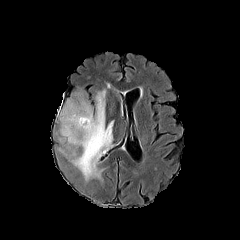
FLAIR MRI.
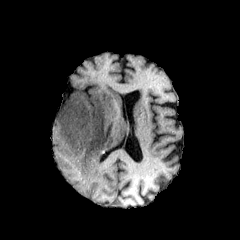
Same slice, T1-weighted magnetic resonance.
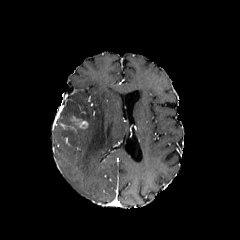
Post-contrast T1-weighted MR image of the same slice.
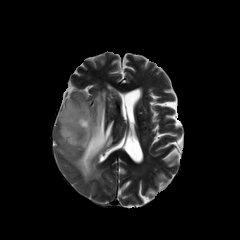
T2-weighted MRI.
Brain
Enhancing tumor at (x1=69, y1=116, x2=88, y2=130).
Edema at (x1=57, y1=83, x2=113, y2=183).